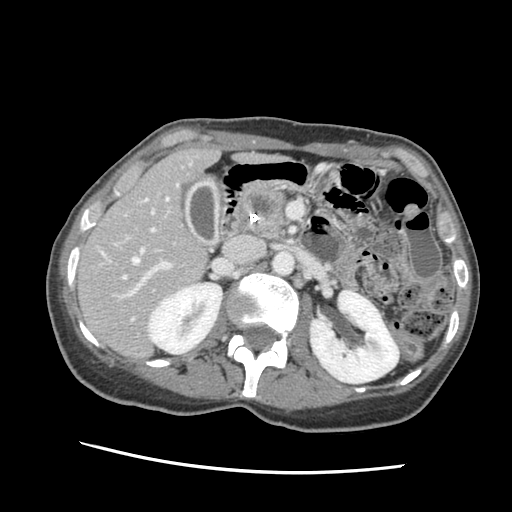

Abdomen; CT scan slice

Pancreas: bounding box (left=244, top=190, right=287, bottom=239).
Pancreatic tumor: bounding box (left=251, top=193, right=274, bottom=215).